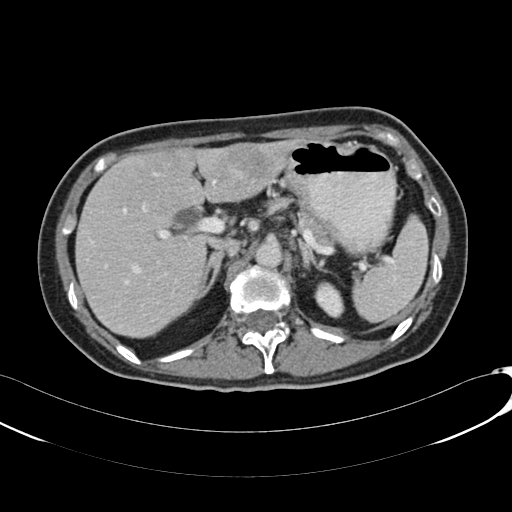
CT

- liver lesion: rect(228, 147, 272, 178)
- kidney: rect(317, 286, 341, 315)
- liver: rect(75, 138, 305, 336)